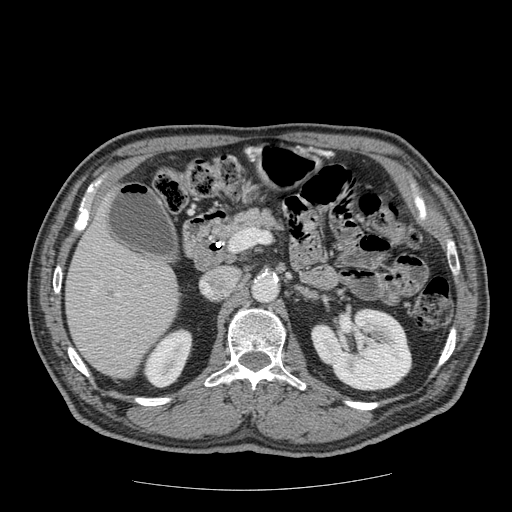
Abdomen. CT slice. Image size 512x512.

<segmentation>
  <pancreas><bbox>192, 207, 290, 272</bbox></pancreas>
</segmentation>